Slice 82/155, Image size 240x240
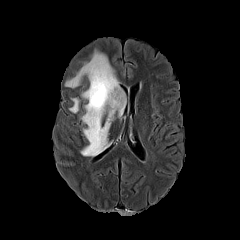
FLAIR MR.
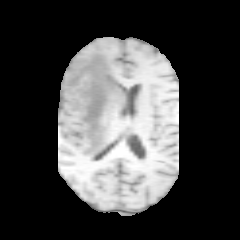
T1-weighted magnetic resonance.
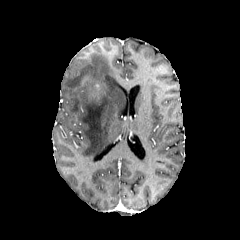
Post-contrast T1-weighted MR image.
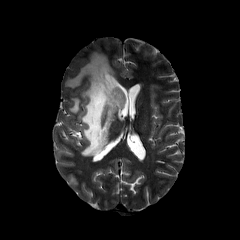
T2-weighted MR image.
2 edema regions are located at (64,49,125,156), (68,97,80,113).